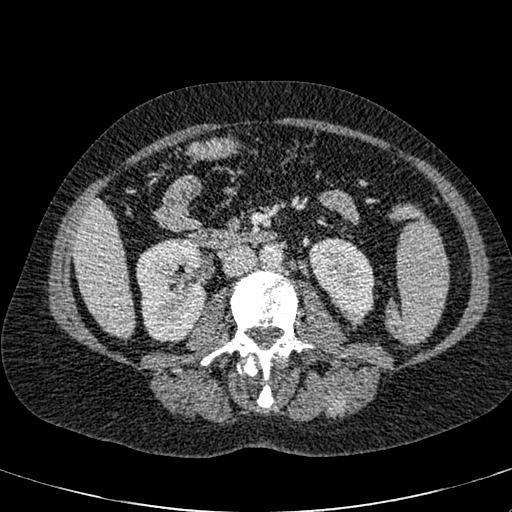

512x512 px. CT slice. kidney:
  - 137 239 205 341
  - 310 239 373 318
liver:
  - 74 202 134 335